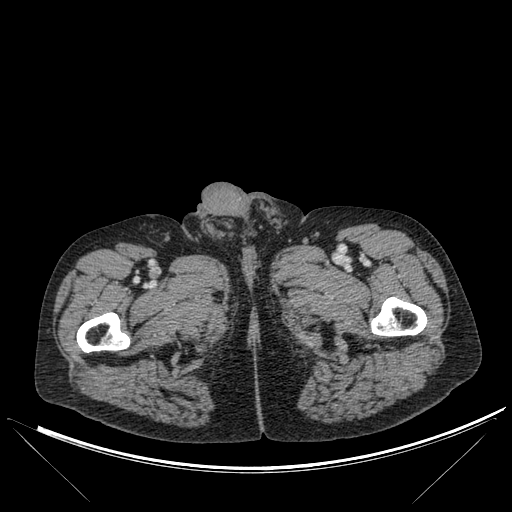 Computed tomography
4 bone regions appear at (x1=77, y1=313, x2=129, y2=352), (x1=284, y1=316, x2=294, y2=325), (x1=293, y1=326, x2=319, y2=346), (x1=371, y1=297, x2=426, y2=336).